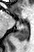
Magnetic resonance; Medial temporal lobe

The posterior hippocampus is located at {"x1": 13, "y1": 23, "x2": 29, "y2": 42}.